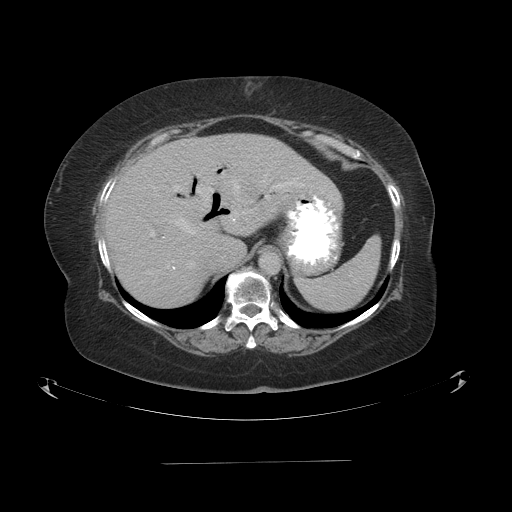 CT.
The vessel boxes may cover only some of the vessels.
4 hepatic vessel regions appear at 198 169 202 175, 176 219 193 233, 151 232 153 235, 198 184 211 209.